FLAIR magnetic resonance.
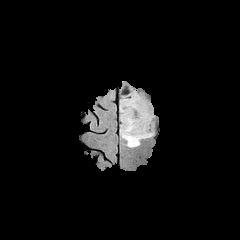
T1-weighted MRI.
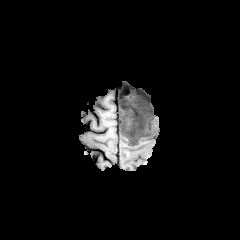
Post-contrast T1-weighted magnetic resonance.
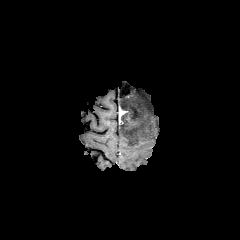
T2-weighted MR image.
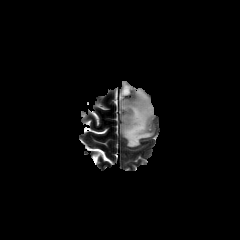
240x240 px, Head
The enhancing tumor is located at box=[124, 115, 135, 127]. The non-enhancing tumor core is located at box=[120, 107, 150, 147]. The edema is at box=[119, 90, 154, 147].